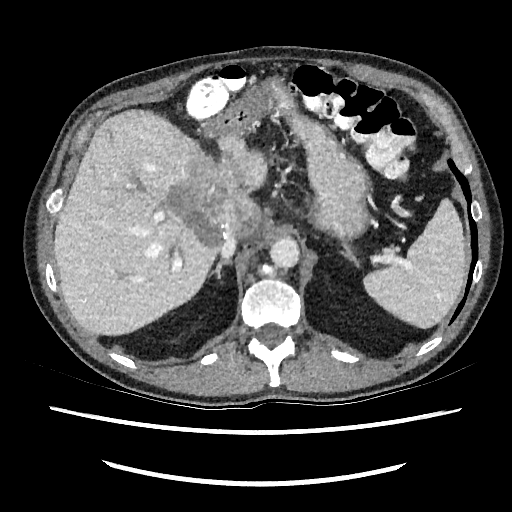 CT
3 liver regions are bounded by bbox=[54, 109, 220, 334]; bbox=[218, 135, 266, 197]; bbox=[223, 200, 262, 239]. The liver lesion is located at bbox=[160, 151, 259, 246].